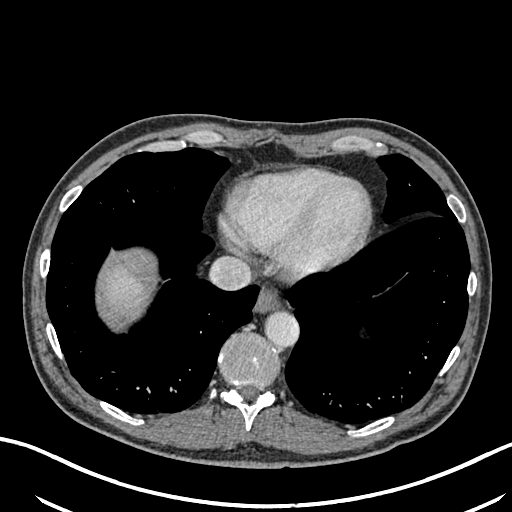

512x512 px; CT image

{"liver": ["<bbox>111, 270, 142, 304</bbox>"]}